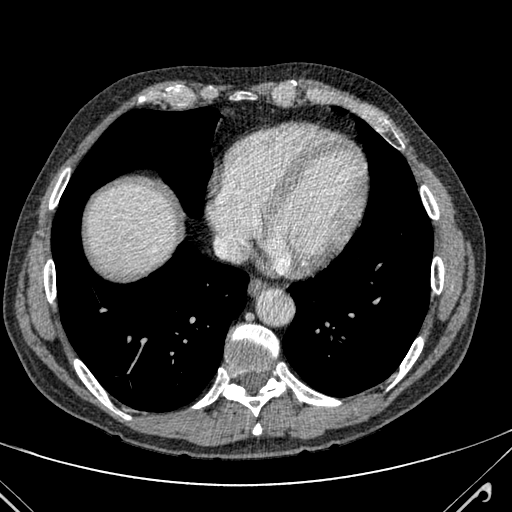

CT slice; Liver
Liver: bbox=[90, 188, 172, 271].